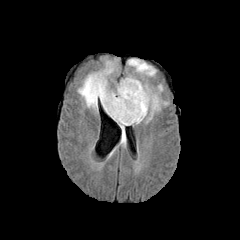
FLAIR MR image.
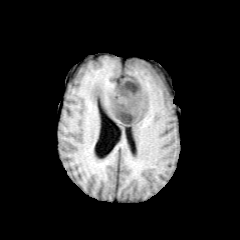
T1-weighted MR of the same slice.
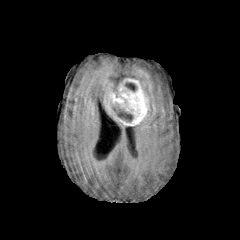
Post-contrast T1-weighted MR of the same slice.
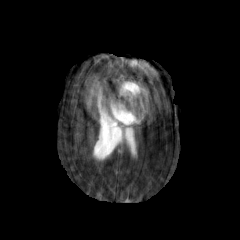
T2-weighted magnetic resonance.
2 edema regions are bounded by region(126, 58, 161, 121); region(77, 61, 125, 146). 2 non-enhancing tumor core regions are located at region(110, 104, 133, 122); region(124, 82, 137, 92). The enhancing tumor is at region(108, 77, 149, 125).